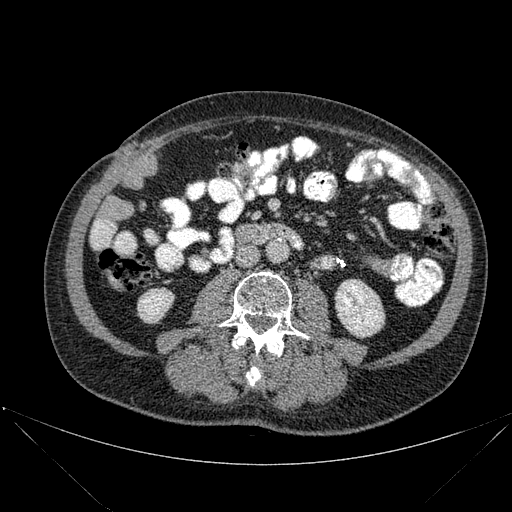 Computed tomography
{"kidney": ["[335, 279, 384, 337]", "[137, 288, 173, 322]"], "bone": ["[246, 366, 260, 385]", "[219, 272, 308, 356]"]}